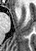

36x51 px, MR image, Hippocampus
- anterior hippocampus: [15, 7, 20, 11]